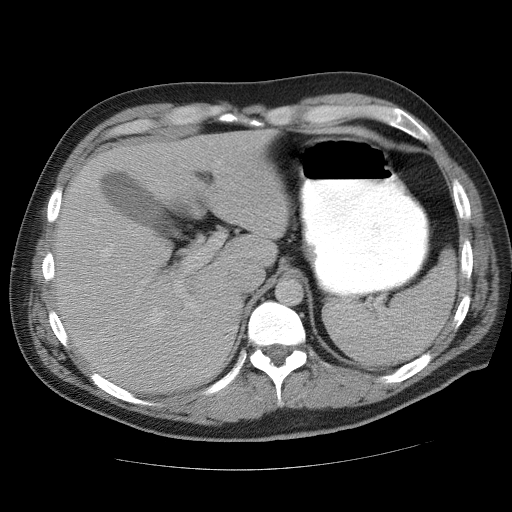 512x512 px, Computed tomography, Abdomen
spleen: region(324, 253, 456, 367)